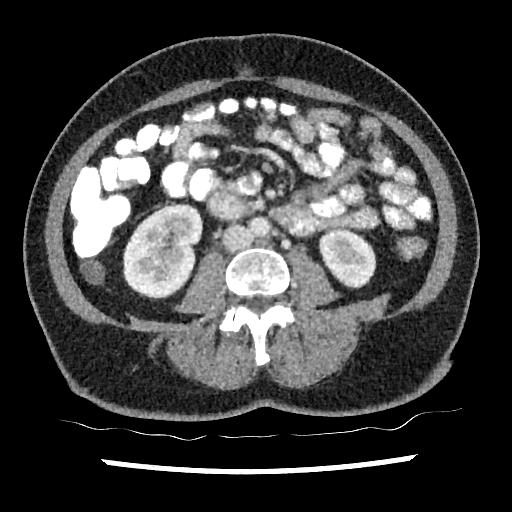

CT scan slice. 2 kidney regions are bounded by <bbox>124, 205, 201, 296</bbox>, <bbox>320, 230, 374, 286</bbox>.